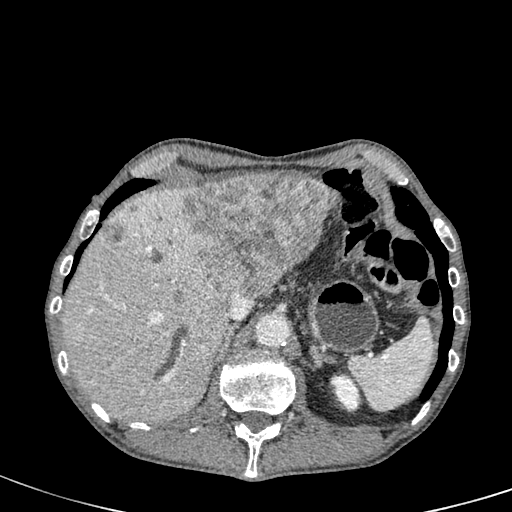 Liver, CT image

<segmentation>
  <focal_liver_lesion>(x1=103, y1=223, x2=124, y2=242), (x1=173, y1=292, x2=183, y2=302), (x1=183, y1=176, x2=338, y2=296)</focal_liver_lesion>
  <kidney>(x1=329, y1=373, x2=362, y2=411)</kidney>
  <liver>(x1=63, y1=188, x2=242, y2=421), (x1=259, y1=279, x2=278, y2=297)</liver>
</segmentation>